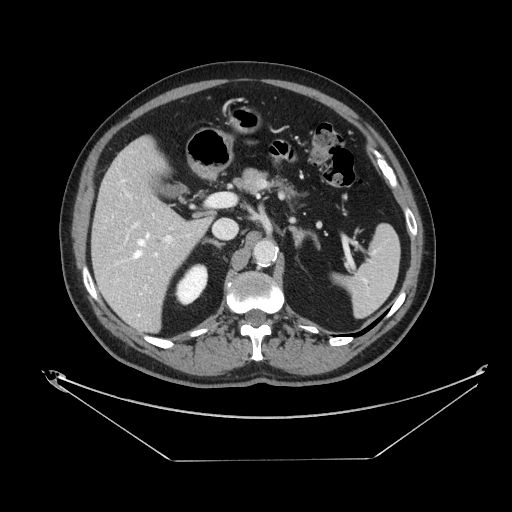 512x512 px; Computed tomography
pancreas:
  - 235,167,305,208
pancreatic_tumor:
  - 257,179,267,188